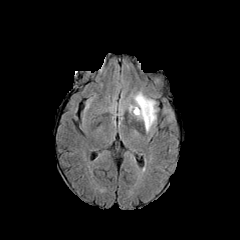
FLAIR MR.
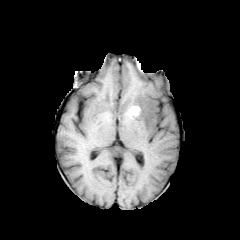
T1-weighted MRI.
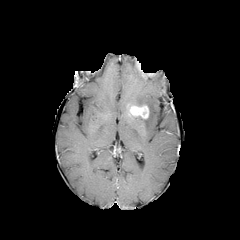
Post-contrast T1-weighted magnetic resonance.
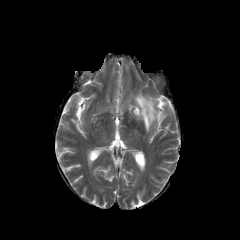
Same slice, T2-weighted MR.
240x240
The edema lies within [x1=134, y1=92, x2=156, y2=131]. The enhancing tumor is located at [x1=130, y1=104, x2=149, y2=119].